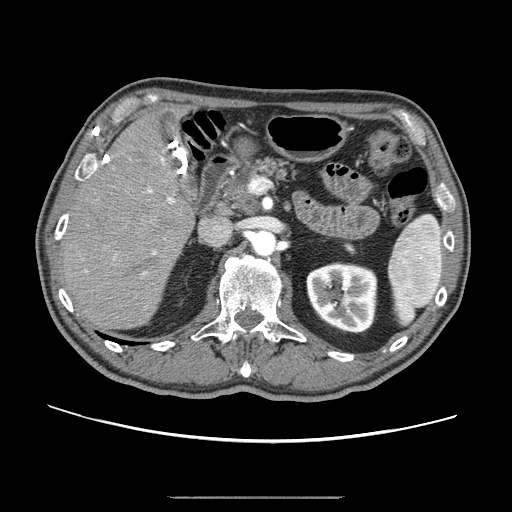

CT scan slice

Findings:
- pancreas: region(228, 158, 286, 204); region(228, 194, 238, 208)
- pancreatic tumor: region(226, 182, 258, 213)